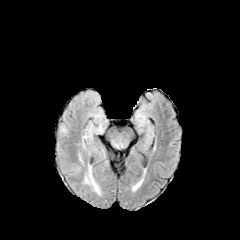
FLAIR MR.
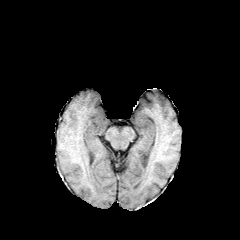
T1-weighted MR of the same slice.
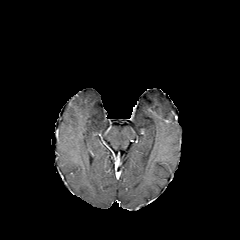
Post-contrast T1-weighted magnetic resonance.
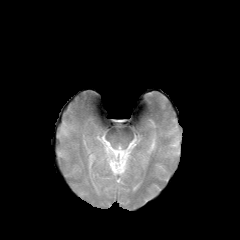
Same slice, T2-weighted MR image.
Edema — left=84, top=164, right=101, bottom=194.